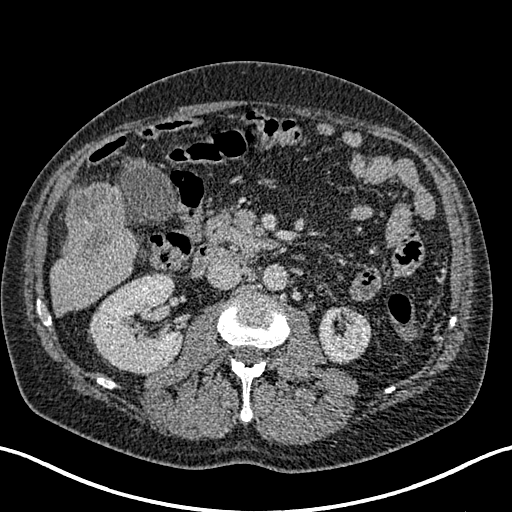

CT slice; Image size 512x512
The liver lesion is bounded by bbox(67, 187, 117, 261). 2 kidney regions appear at bbox(320, 308, 369, 361); bbox(91, 275, 181, 372). 2 liver regions are located at bbox(49, 182, 136, 315); bbox(65, 187, 87, 211).